Computed tomography, Image width 379 mm
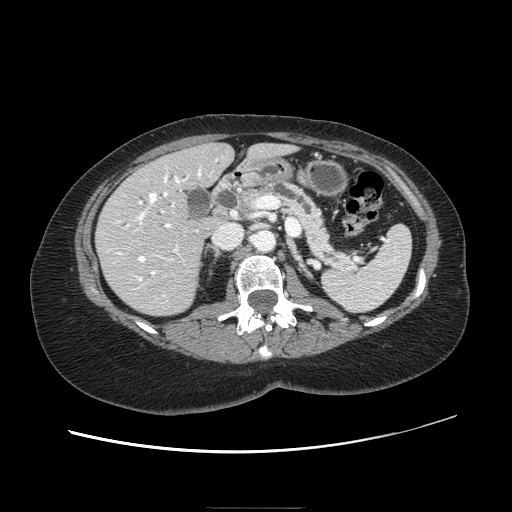

The pancreas is bounded by l=242, t=181, r=355, b=272.